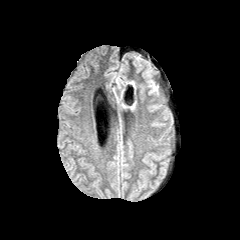
FLAIR MR.
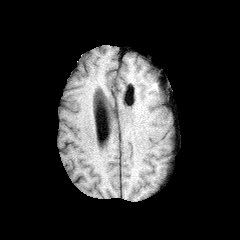
T1-weighted MRI of the same slice.
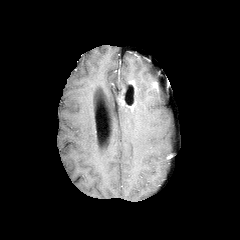
Same slice, post-contrast T1-weighted magnetic resonance.
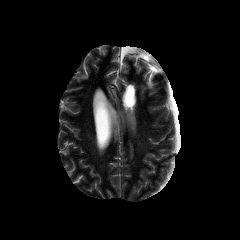
Same slice, T2-weighted MR image.
240x240.
edema: x1=144 y1=69 x2=151 y2=86